FLAIR MR image.
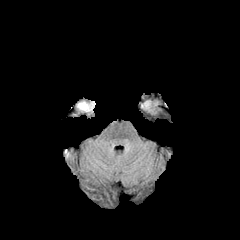
T1-weighted MR image.
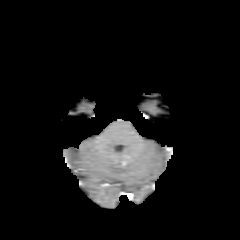
Post-contrast T1-weighted MR image.
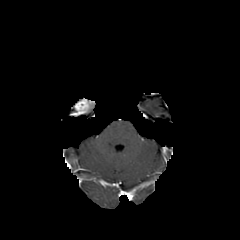
T2-weighted MR image.
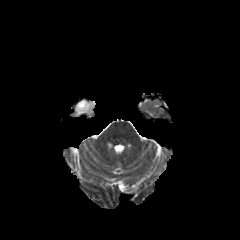
{
  "enhancing_tumor": [
    "73:100:94:114"
  ]
}